Slice index 44
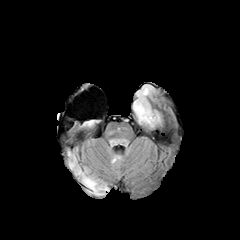
FLAIR magnetic resonance.
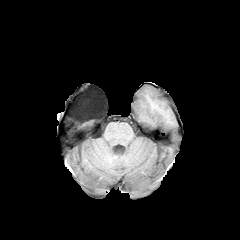
Same slice, T1-weighted MRI.
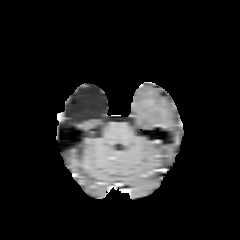
Post-contrast T1-weighted magnetic resonance.
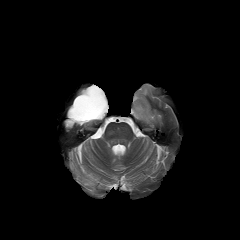
T2-weighted MR image.
Findings:
- edema: <box>134,102,151,120</box>, <box>83,170,102,193</box>